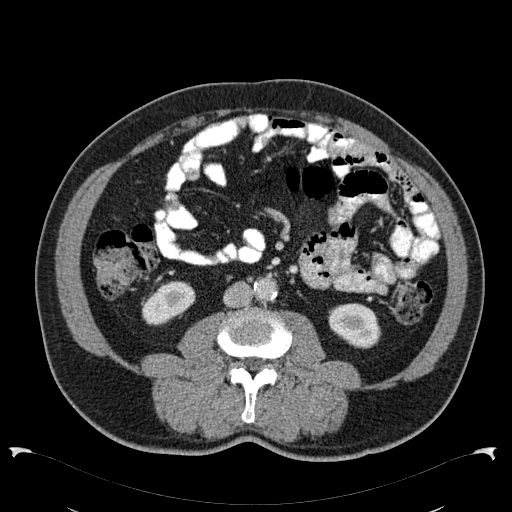
CT image; Abdomen; Image size 512x512
Kidney: bounding box 329, 303, 380, 347; 142, 281, 194, 324.